FLAIR magnetic resonance.
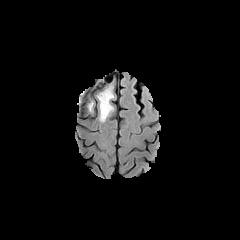
T1-weighted MRI.
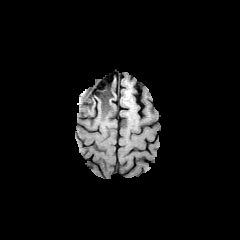
Post-contrast T1-weighted MR image.
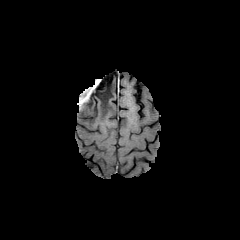
T2-weighted MR image.
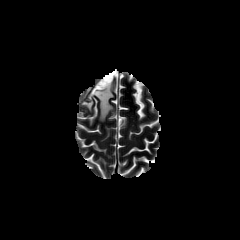
Brain
{
  "edema": [
    "x1=79, y1=90, x2=87, y2=110",
    "x1=86, y1=84, x2=115, y2=122"
  ],
  "non-enhancing_tumor_core": [
    "x1=94, y1=82, x2=111, y2=105",
    "x1=86, y1=92, x2=93, y2=105"
  ]
}